FLAIR MR image.
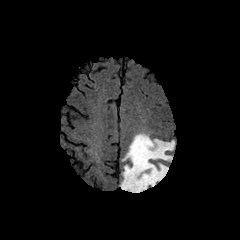
T1-weighted MR image.
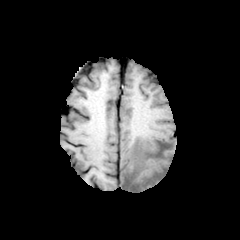
Post-contrast T1-weighted MRI.
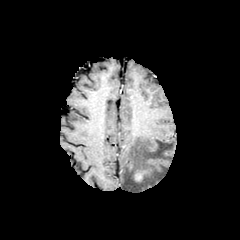
T2-weighted MR image.
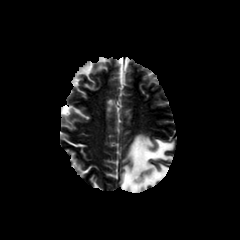
Head | 240x240
Segmented structures:
* enhancing tumor: bbox=[134, 169, 145, 181]
* edema: bbox=[120, 133, 174, 192]